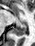

MRI.
The posterior hippocampus is at x1=13, y1=23, x2=27, y2=36.